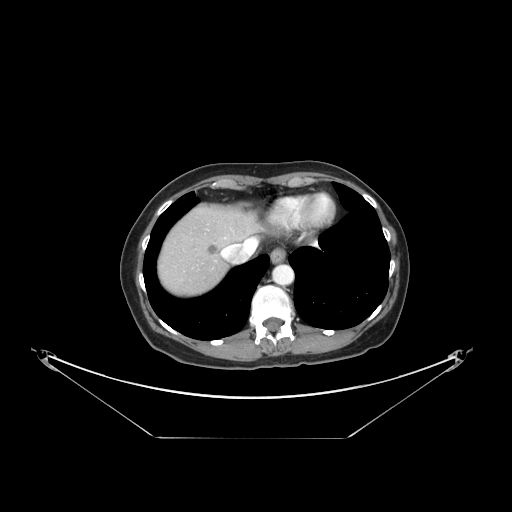
CT scan slice. 512x512 px. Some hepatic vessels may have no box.
liver tumor: [x1=207, y1=245, x2=218, y2=255]